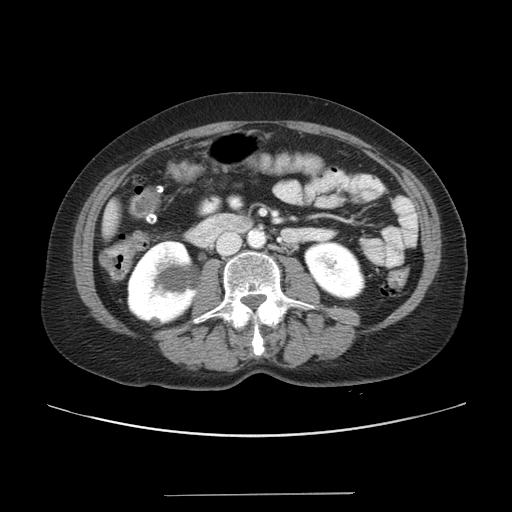 CT scan slice. The colon tumor is bounded by <box>106,237,137,271</box>.